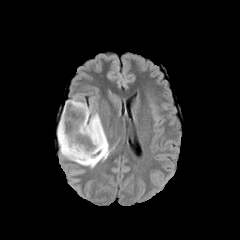
FLAIR MR image.
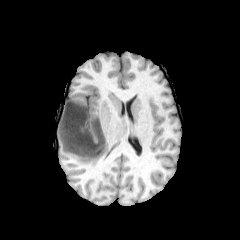
T1-weighted MRI of the same slice.
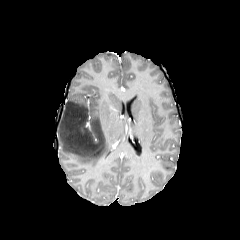
Same slice, post-contrast T1-weighted MRI.
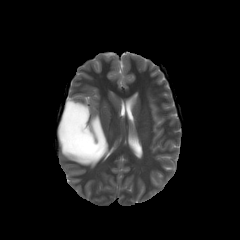
T2-weighted MR image.
Image size 240x240
non-enhancing tumor core: 59 100 105 159 | edema: 69 94 113 167, 57 122 70 159